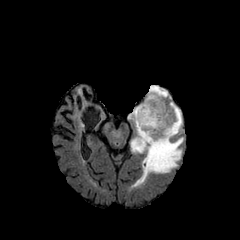
FLAIR MRI.
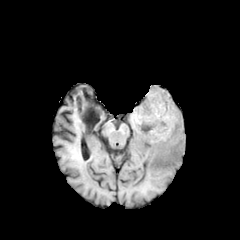
T1-weighted MR image of the same slice.
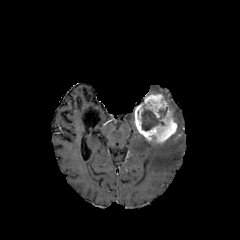
Post-contrast T1-weighted MR image.
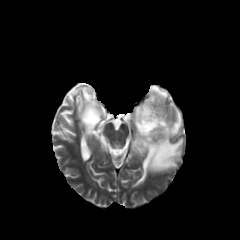
Same slice, T2-weighted MR image.
enhancing_tumor:
  - (x1=134, y1=92, x2=177, y2=143)
non-enhancing_tumor_core:
  - (x1=158, y1=106, x2=170, y2=117)
  - (x1=142, y1=109, x2=158, y2=130)
edema:
  - (x1=148, y1=85, x2=171, y2=100)
  - (x1=127, y1=108, x2=134, y2=120)
  - (x1=130, y1=101, x2=183, y2=187)